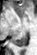
Magnetic resonance | Medial temporal lobe | 37x55 px
posterior_hippocampus:
  - bbox=[13, 31, 27, 46]